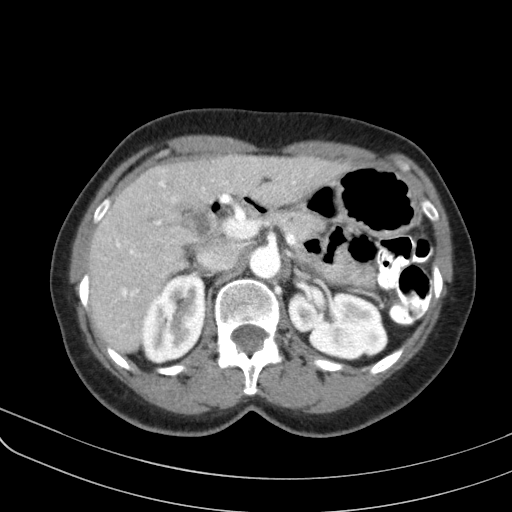

CT image
pancreas: bbox(266, 210, 325, 245)